Field of view 438x438 mm. CT scan slice. 512x512 px. Liver. Slice 9/47. 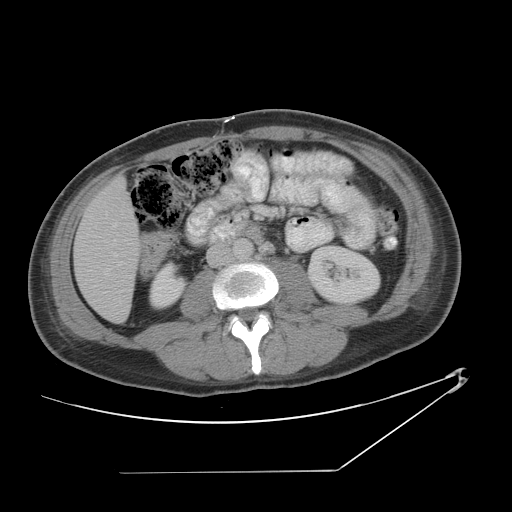
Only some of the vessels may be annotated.
Hepatic vessel — l=105, t=269, r=109, b=275; l=118, t=262, r=124, b=265; l=114, t=253, r=117, b=256; l=113, t=224, r=116, b=226.